Slice index 78. Magnetic resonance. 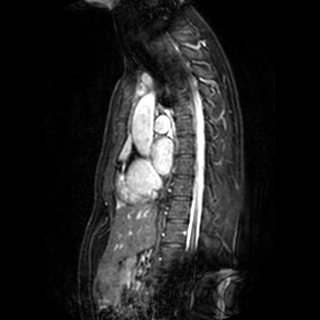
<segmentation>
  <left_atrium>152,138,173,174</left_atrium>
</segmentation>